CT. Slice 270/461. 512x512.

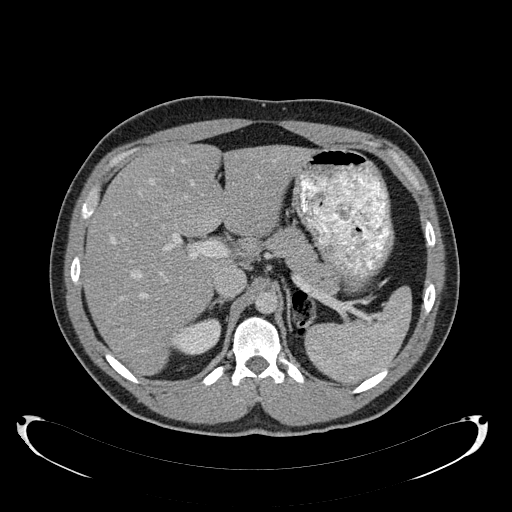 kidney: box(170, 319, 220, 354) | liver: box(239, 238, 257, 255); box(82, 145, 312, 375)